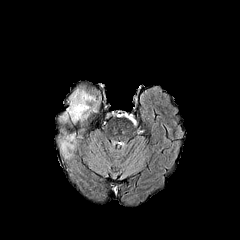
FLAIR MR.
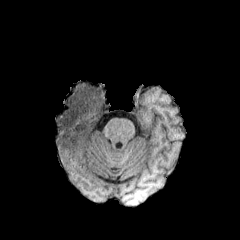
T1-weighted MR of the same slice.
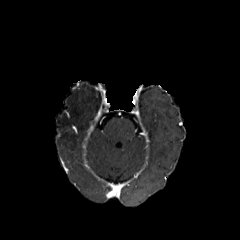
Post-contrast T1-weighted magnetic resonance of the same slice.
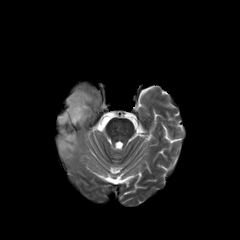
Same slice, T2-weighted MR.
Head | 240x240
2 edema regions are bounded by bbox(57, 129, 84, 159); bbox(58, 84, 101, 127).